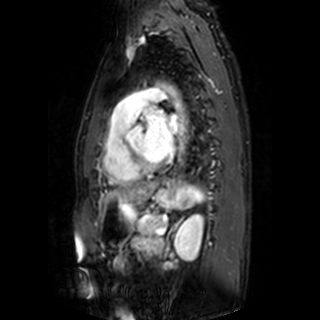
Heart, Image size 320x320, MRI slice
Left atrium: bounding box bbox=[142, 108, 179, 160].